Abdomen | CT slice | Slice 100/119
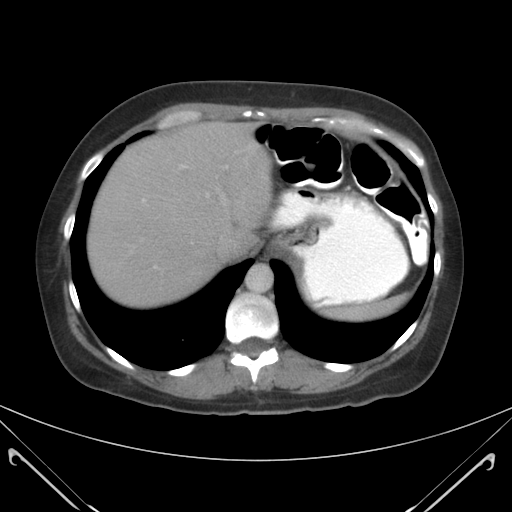

The spleen is located at region(328, 295, 405, 321).